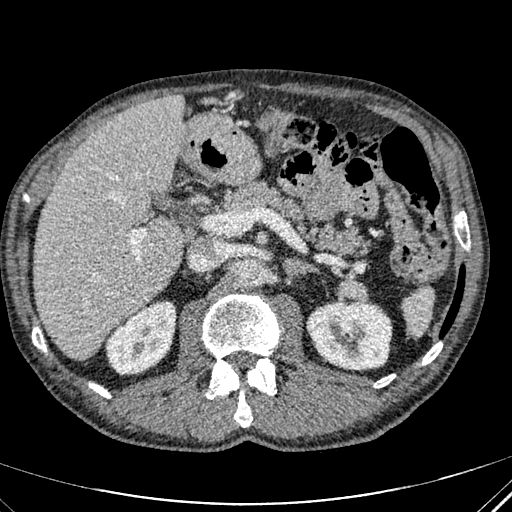 Computed tomography
liver:
  - x1=35, y1=95, x2=185, y2=358
liver_lesion:
  - x1=161, y1=97, x2=173, y2=106
kidney:
  - x1=308, y1=303, x2=390, y2=369
  - x1=107, y1=302, x2=174, y2=373